512x512 px; CT image 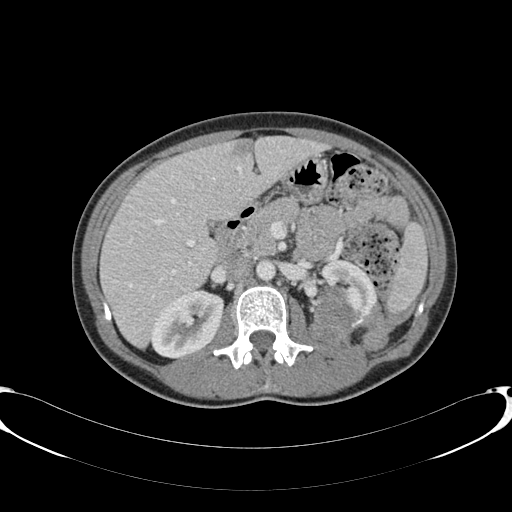 Liver: {"x1": 101, "y1": 136, "x2": 331, "y2": 348}.
Liver lesion: {"x1": 234, "y1": 139, "x2": 251, "y2": 153}.
Kidney: {"x1": 152, "y1": 291, "x2": 222, "y2": 357}, {"x1": 311, "y1": 258, "x2": 376, "y2": 349}.